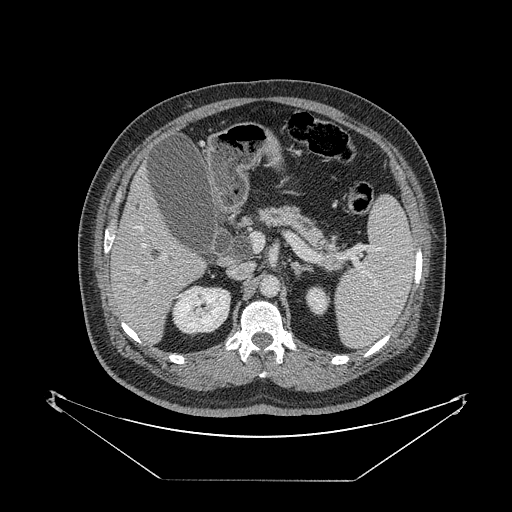
CT. Abdomen.
<segmentation>
  <pancreas>left=259, top=206, right=343, bottom=269</pancreas>
</segmentation>